FLAIR MRI.
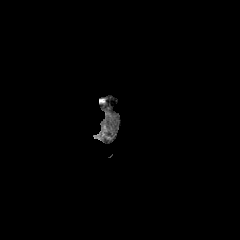
T1-weighted MR.
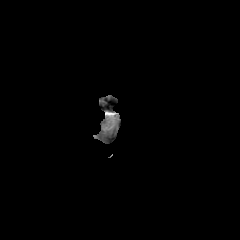
Post-contrast T1-weighted MRI.
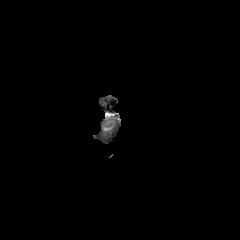
T2-weighted MR image.
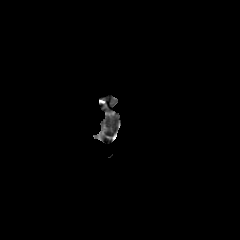
Head
edema: box(95, 112, 115, 140)